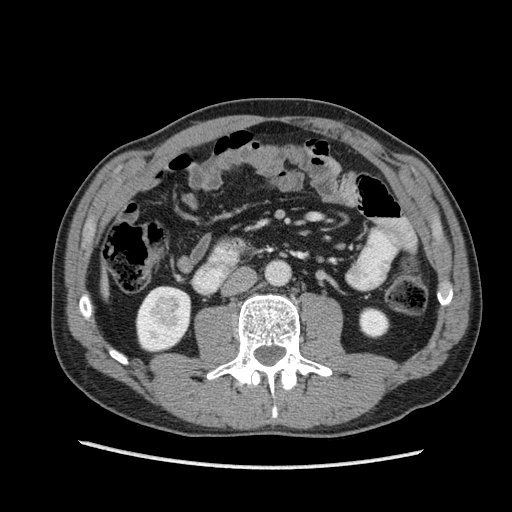
Computed tomography; Abdomen
Kidney = <box>137,287,189,350</box>, <box>361,310,387,335</box>.
Liver = <box>101,278,108,299</box>.